CT image, 512x512
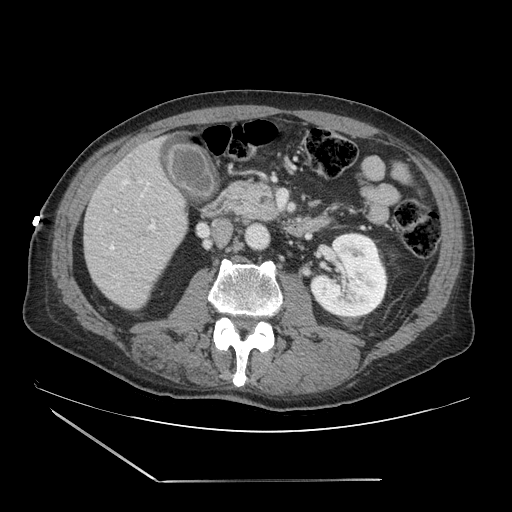

pancreatic_tumor:
  - 257:190:270:199
pancreas:
  - 231:181:278:221